CT. Slice 95 of 141.
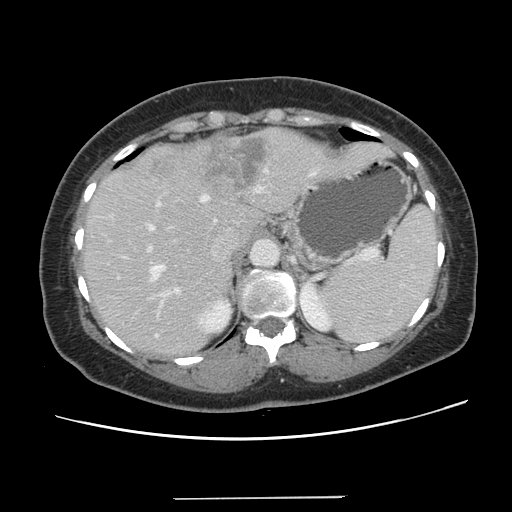 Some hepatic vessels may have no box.
Findings:
* liver tumor: l=201, t=138, r=266, b=189
* hepatic vessel: l=148, t=247, r=151, b=251; l=147, t=224, r=153, b=230; l=150, t=265, r=164, b=280; l=160, t=302, r=162, b=306; l=201, t=195, r=208, b=201; l=255, t=186, r=263, b=191; l=160, t=288, r=179, b=299; l=156, t=201, r=160, b=206; l=155, t=334, r=157, b=336; l=265, t=169, r=267, b=172